Computed tomography. Field of view 496 mm wide, 0.80 mm slice spacing. 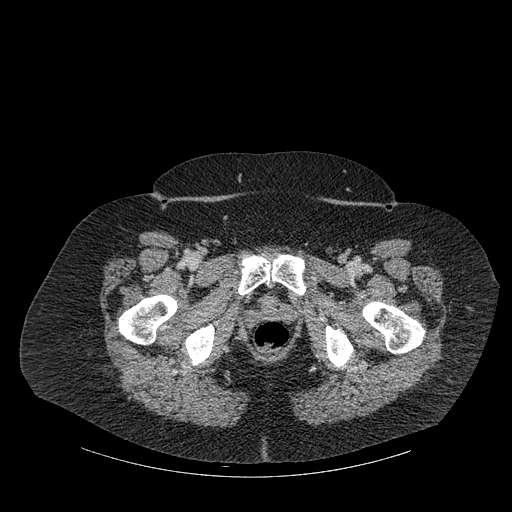
5 bone regions appear at [x1=185, y1=325, x2=214, y2=365], [x1=238, y1=255, x2=305, y2=294], [x1=119, y1=294, x2=177, y2=344], [x1=326, y1=326, x2=353, y2=366], [x1=363, y1=302, x2=424, y2=353].